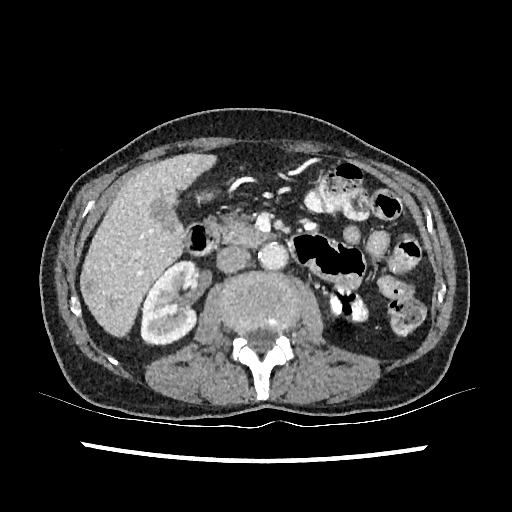 Computed tomography. Hepatic lesion — left=150, top=198, right=173, bottom=231; left=85, top=281, right=93, bottom=292.
Kidney — left=141, top=262, right=196, bottom=343.
Liver — left=82, top=153, right=214, bottom=334.